Image size 240x240. Field of view 240x240 mm.
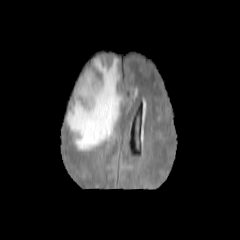
FLAIR MR.
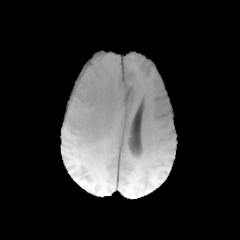
T1-weighted MR.
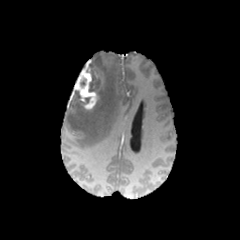
Post-contrast T1-weighted magnetic resonance of the same slice.
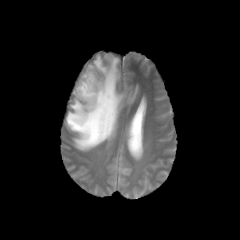
T2-weighted MRI of the same slice.
enhancing tumor: x1=72 y1=59 x2=98 y2=109 | edema: x1=65 y1=55 x2=127 y2=151 | non-enhancing tumor core: x1=74 y1=91 x2=90 y2=108, x1=88 y1=56 x2=105 y2=99